240x240 px | Image width 240 mm
FLAIR MR.
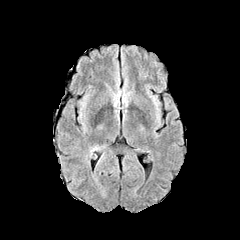
T1-weighted MRI.
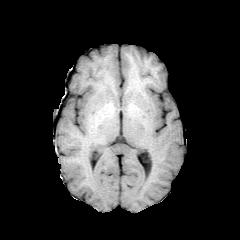
Post-contrast T1-weighted MRI.
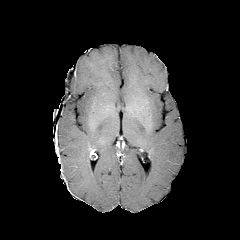
T2-weighted magnetic resonance.
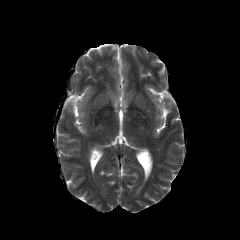
Edema = (left=97, top=152, right=106, bottom=165).